CT slice, Slice 466/696, Image width 339 mm, Image size 512x512

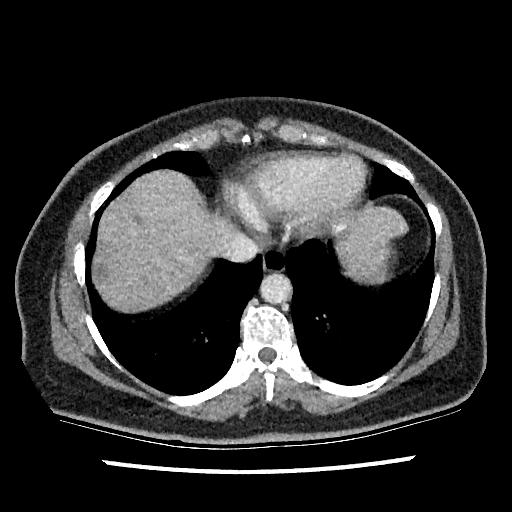

2 focal liver lesion regions are located at 96,265,106,278; 133,215,140,223. 2 liver regions are bounded by 347,209,406,278; 95,170,225,309.